Slice index 58, Field of view 240x240 mm
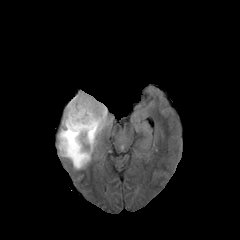
FLAIR magnetic resonance.
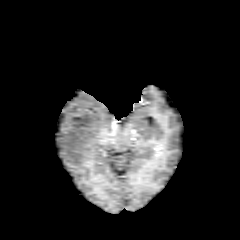
Same slice, T1-weighted MRI.
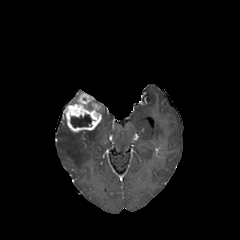
Post-contrast T1-weighted MR of the same slice.
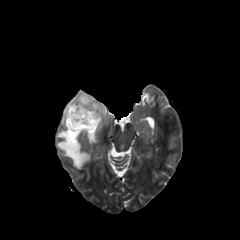
T2-weighted magnetic resonance of the same slice.
Non-enhancing tumor core: bounding box l=70, t=114, r=91, b=127.
Edema: bounding box l=58, t=106, r=110, b=169.
Enhancing tumor: bounding box l=62, t=91, r=104, b=133.